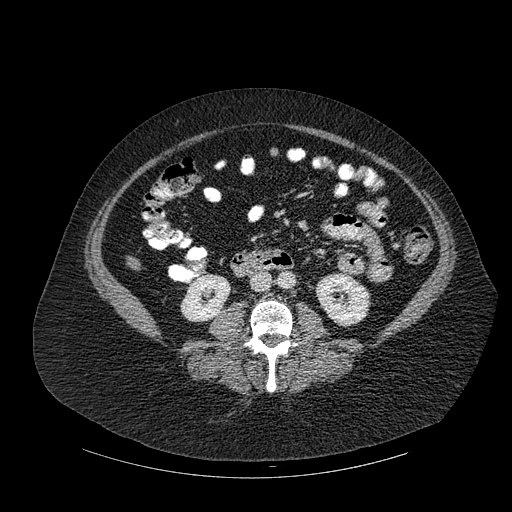
Abdomen. CT slice. 512x512 px.
The bone is located at [244, 301, 297, 391]. The liver is located at [125, 256, 136, 266]. 2 kidney regions are bounded by [316, 273, 368, 325], [181, 275, 229, 321].